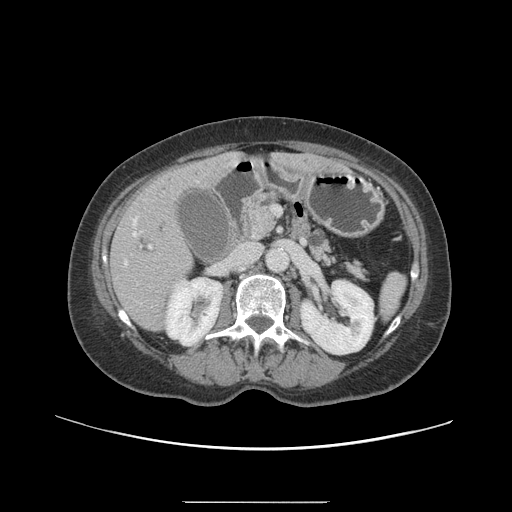 CT image

• pancreas: x1=248, y1=192, x2=277, y2=240; x1=347, y1=265, x2=364, y2=278; x1=313, y1=242, x2=330, y2=263
• pancreatic tumor: x1=257, y1=209, x2=274, y2=231